Slice 92 of 112; Image size 512x512; Field of view 412 mm wide, 4.00 mm slice spacing; Computed tomography 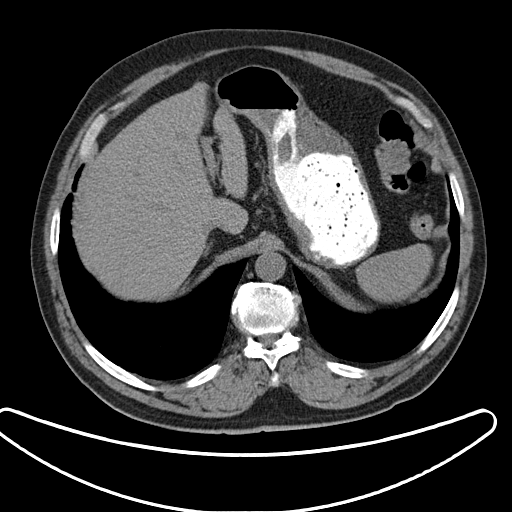

spleen:
  - 358:246:431:300